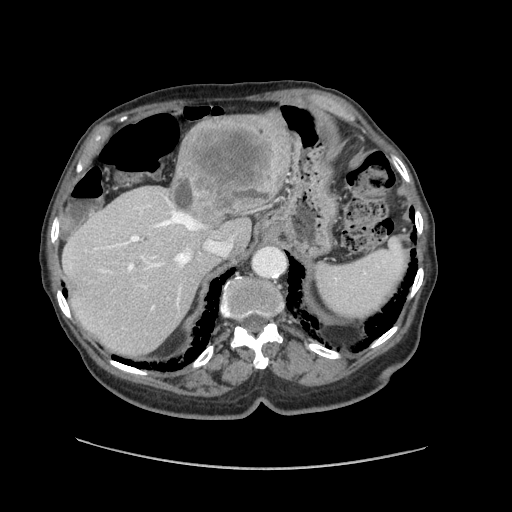
CT image. 512x512. Abdomen.

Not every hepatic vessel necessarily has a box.
The liver tumor is at {"x1": 176, "y1": 117, "x2": 291, "y2": 222}. 5 hepatic vessel regions appear at {"x1": 131, "y1": 236, "x2": 138, "y2": 240}, {"x1": 175, "y1": 249, "x2": 190, "y2": 266}, {"x1": 155, "y1": 211, "x2": 203, "y2": 230}, {"x1": 153, "y1": 263, "x2": 160, "y2": 264}, {"x1": 204, "y1": 240, "x2": 231, "y2": 255}.